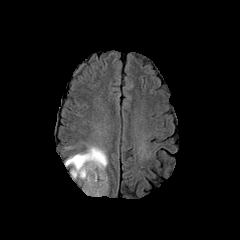
FLAIR MR.
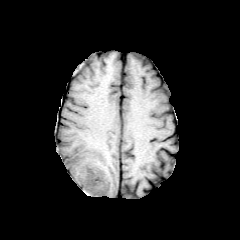
T1-weighted magnetic resonance.
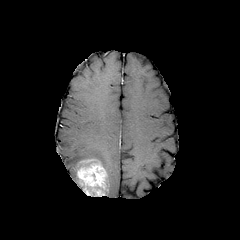
Post-contrast T1-weighted magnetic resonance of the same slice.
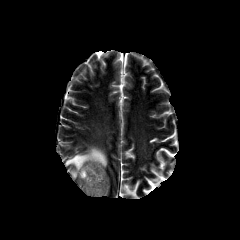
T2-weighted MR.
Image size 240x240. Head.
The enhancing tumor is bounded by x1=74, y1=158, x2=107, y2=196. The edema lies within x1=64, y1=145, x2=107, y2=178.